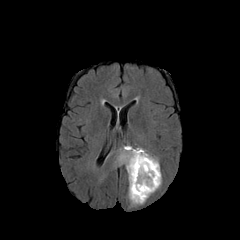
FLAIR MR.
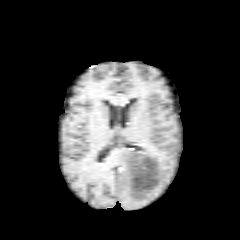
T1-weighted MR of the same slice.
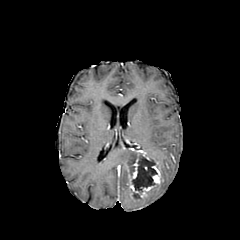
Post-contrast T1-weighted MRI.
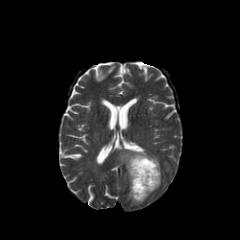
T2-weighted MR image of the same slice.
<segmentation>
  <edema>bbox=[117, 146, 135, 172]; bbox=[139, 147, 160, 172]; bbox=[128, 173, 162, 205]</edema>
  <non-enhancing_tumor_core>bbox=[132, 192, 140, 199]; bbox=[127, 152, 157, 191]</non-enhancing_tumor_core>
  <enhancing_tumor>bbox=[152, 163, 160, 184]; bbox=[130, 157, 154, 198]</enhancing_tumor>
</segmentation>